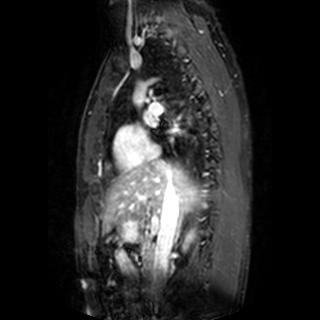
Magnetic resonance
left_atrium:
  - (145, 113, 155, 125)